CT 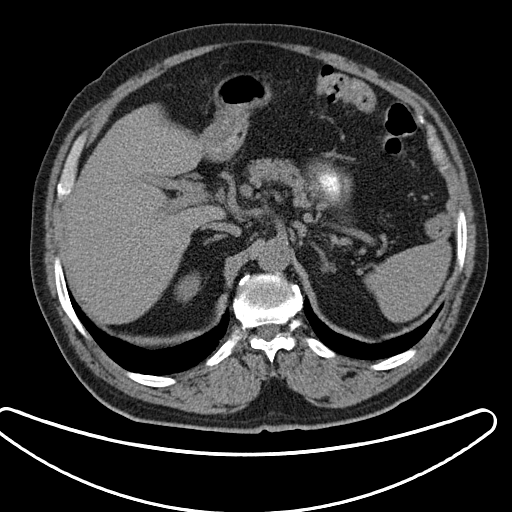 Annotated regions:
• spleen: <bbox>370, 241, 449, 320</bbox>